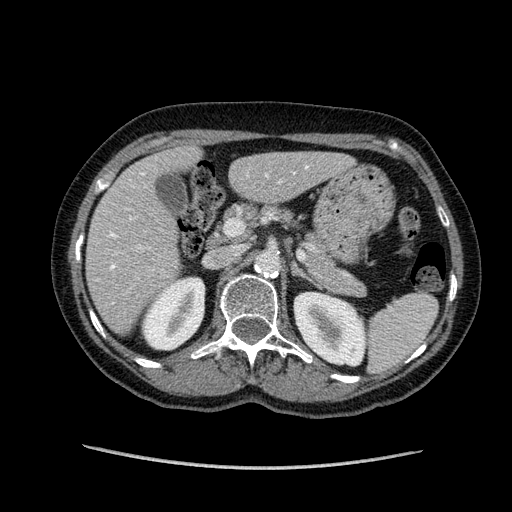 CT image. 512x512.
Annotated regions:
- liver: box(231, 151, 341, 199); box(86, 152, 188, 323)
- kidney: box(294, 292, 364, 365); box(144, 278, 204, 349)